Abdomen | CT image
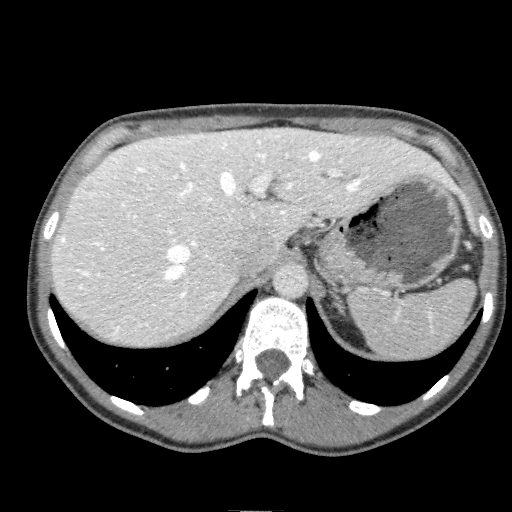 {
  "liver": [
    "(left=51, top=127, right=475, bottom=347)"
  ]
}